CT slice | Image width 403 mm 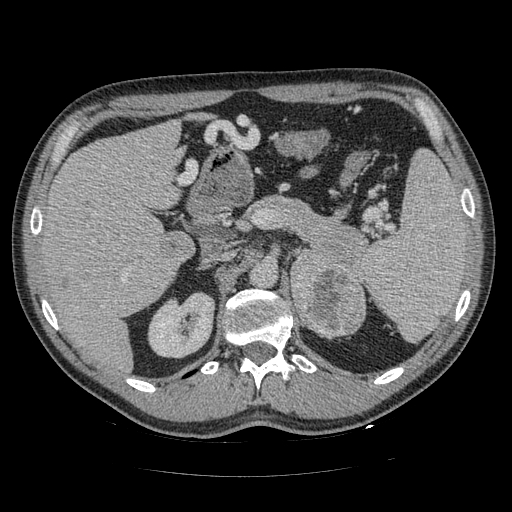
{
  "pancreas": [
    "(x1=256, y1=196, x2=366, y2=286)"
  ],
  "pancreatic_tumor": [
    "(x1=290, y1=250, x2=365, y2=336)"
  ]
}